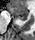

35x40 px; MR
The posterior hippocampus is at (21,20,24,20). The anterior hippocampus appears at (9,5,27,19).